Liver; CT image
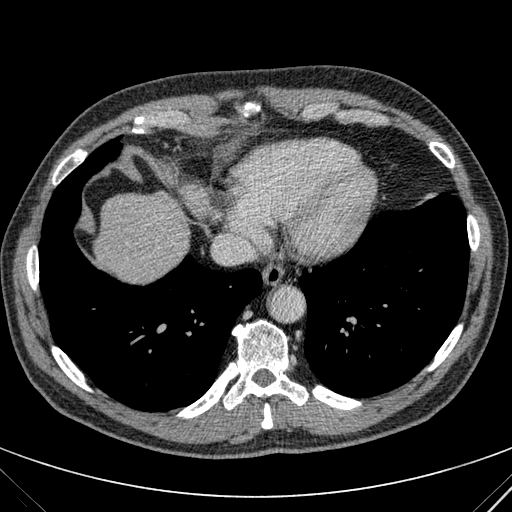

Segmented structures:
• liver: (181, 184, 213, 216), (95, 192, 188, 281)